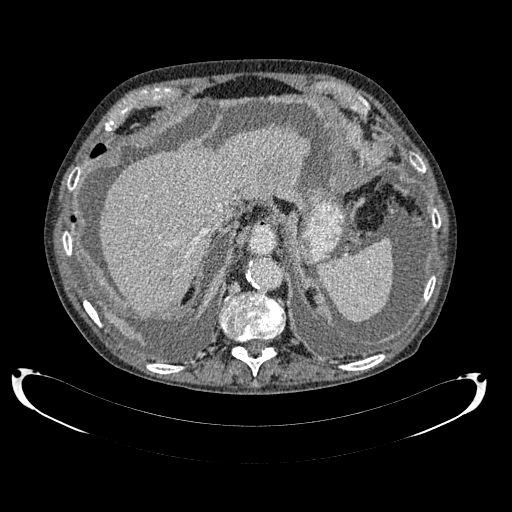 512x512 px | CT | Abdomen

The liver is located at (x1=98, y1=125, x2=306, y2=314).